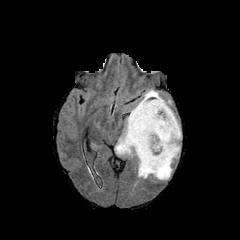
FLAIR magnetic resonance.
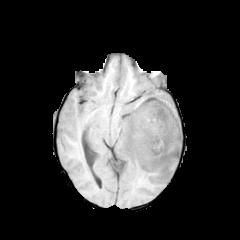
T1-weighted MRI.
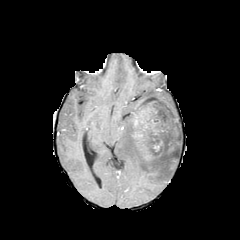
Post-contrast T1-weighted MR image of the same slice.
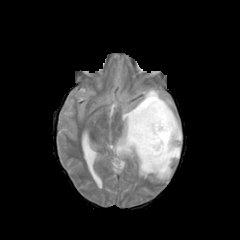
Same slice, T2-weighted MR image.
Enhancing tumor: <box>132,107,156,142</box>.
Non-enhancing tumor core: <box>129,96,177,160</box>.
Edema: <box>115,89,181,179</box>.